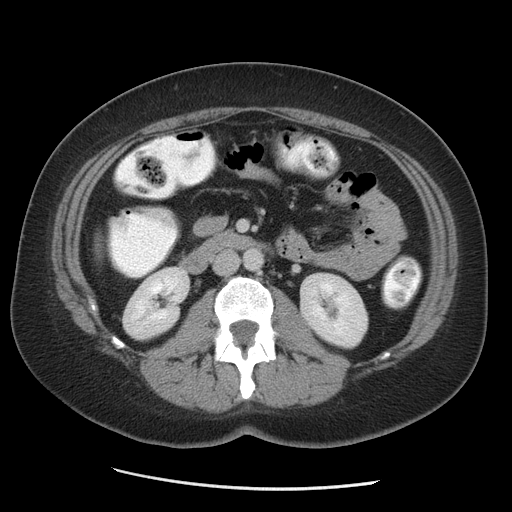
Abdomen; 512x512 px; CT slice
kidney:
  - (x1=302, y1=274, x2=367, y2=346)
  - (x1=125, y1=268, x2=188, y2=335)